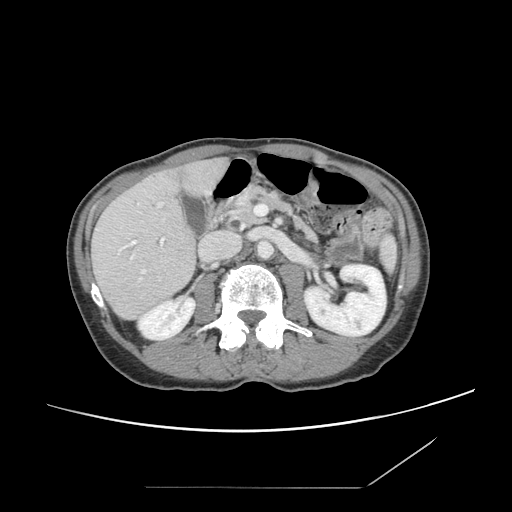 Computed tomography
<segmentation>
  <pancreas>216 183 314 240</pancreas>
  <pancreatic_tumor>250 197 259 204</pancreatic_tumor>
</segmentation>